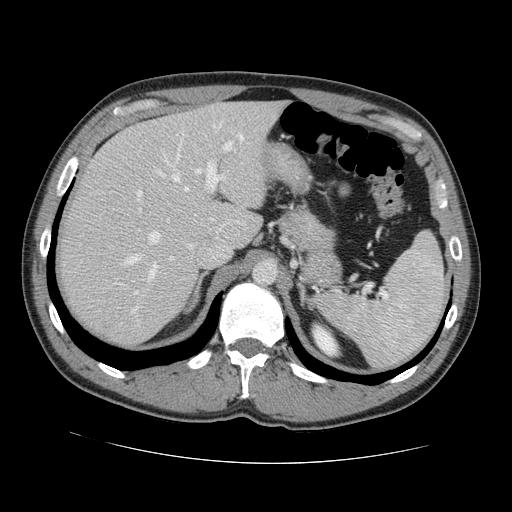
CT scan slice, Abdomen
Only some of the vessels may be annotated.
{"partial": true, "hepatic_vessel": {"n_total": 27, "boxes": ["region(176, 129, 186, 160)", "region(130, 308, 136, 313)", "region(160, 149, 170, 166)", "region(235, 132, 242, 140)", "region(169, 256, 173, 259)", "region(195, 163, 224, 191)", "region(114, 278, 128, 288)", "region(157, 170, 163, 175)", "region(135, 190, 141, 200)", "region(148, 231, 159, 243)", "region(125, 255, 139, 263)", "region(148, 263, 158, 279)", "region(212, 124, 220, 132)", "region(172, 171, 178, 181)", "region(223, 141, 234, 151)"]}}